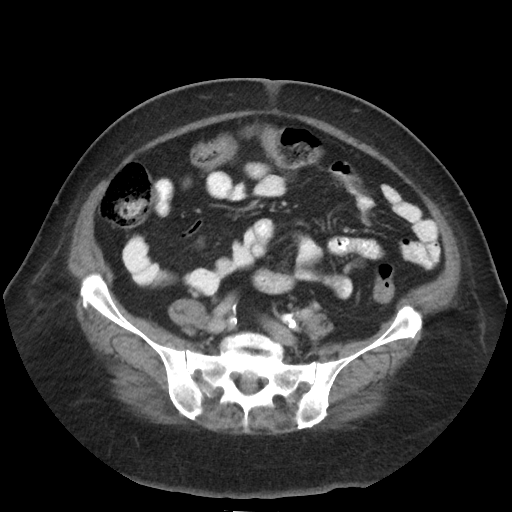 Image size 512x512, CT image
2 colon tumor regions are located at (x1=198, y1=135, x2=235, y2=169), (x1=262, y1=129, x2=279, y2=162).